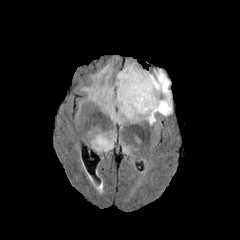
FLAIR MR image.
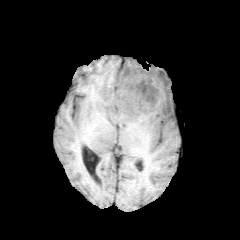
T1-weighted MR image.
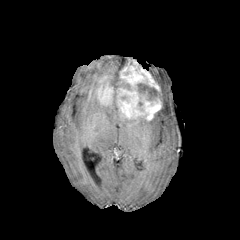
Same slice, post-contrast T1-weighted MR image.
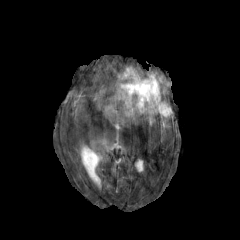
Same slice, T2-weighted MR.
Head.
- enhancing tumor: (96,59,161,120)
- edema: (147,68,172,126), (92,132,116,152), (81,61,119,104), (98,93,146,129)
- non-enhancing tumor core: (120,82,157,110)